Brain
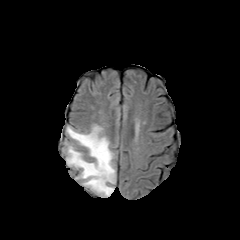
FLAIR MR image.
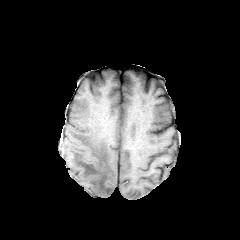
Same slice, T1-weighted MR image.
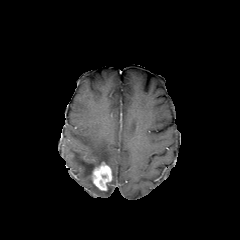
Post-contrast T1-weighted MR image.
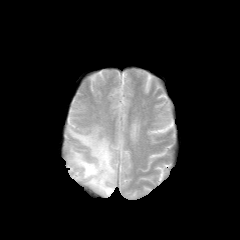
T2-weighted MR image.
<segmentation>
  <enhancing_tumor>left=91, top=162, right=112, bottom=190</enhancing_tumor>
  <edema>left=66, top=125, right=115, bottom=197</edema>
</segmentation>